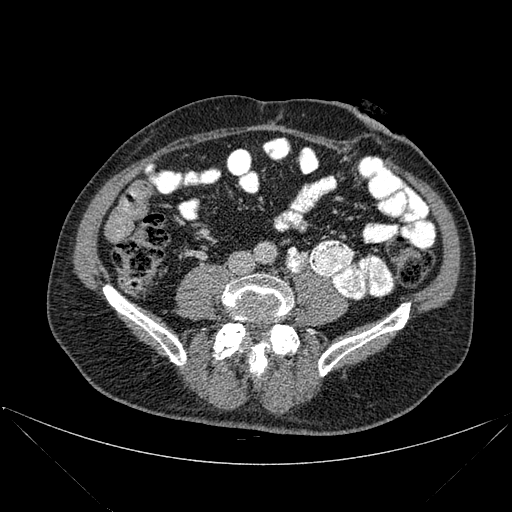 512x512, CT slice

Bone: bounding box x1=103, y1=285, x2=185, y2=365; x1=222, y1=275, x2=293, y2=319; x1=318, y1=303, x2=410, y2=375; x1=214, y1=323, x2=245, y2=359; x1=249, y1=324, x2=299, y2=376.